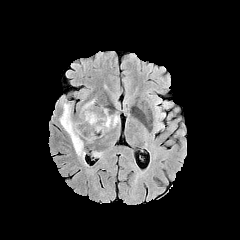
FLAIR MR image.
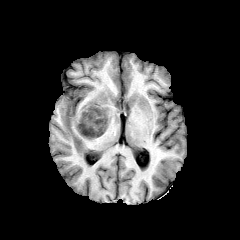
T1-weighted MRI of the same slice.
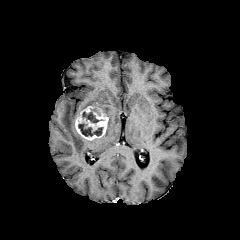
Post-contrast T1-weighted magnetic resonance.
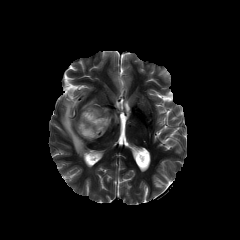
T2-weighted MR.
<segmentation>
  <edema><box>103,108,120,129</box>, <box>60,100,85,158</box>, <box>82,99,95,109</box></edema>
  <enhancing_tumor><box>75,106,108,140</box></enhancing_tumor>
  <non-enhancing_tumor_core><box>93,127,103,135</box>, <box>78,124,92,136</box>, <box>82,111,98,122</box></non-enhancing_tumor_core>
</segmentation>